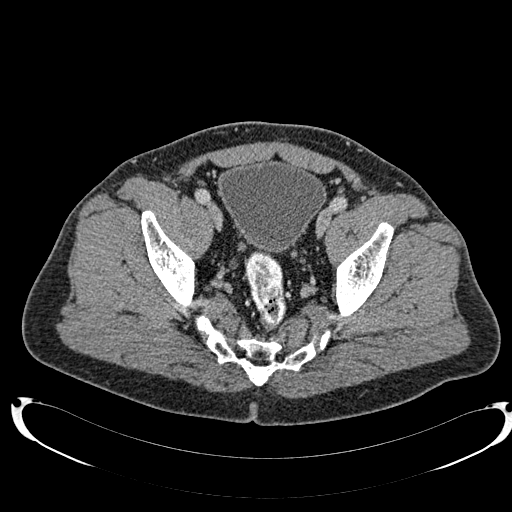 Pelvis, CT scan slice

Segmented structures:
- urinary bladder: [x1=220, y1=159, x2=326, y2=254]